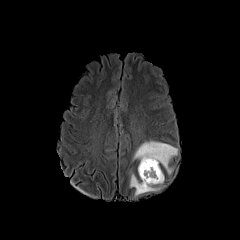
FLAIR magnetic resonance.
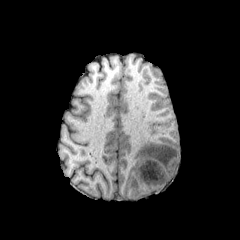
Same slice, T1-weighted MR image.
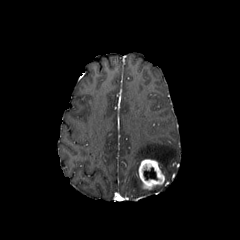
Same slice, post-contrast T1-weighted MRI.
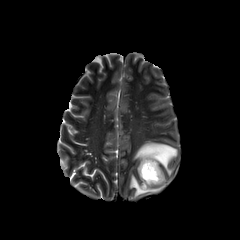
T2-weighted magnetic resonance.
The enhancing tumor appears at 137,158,164,190. 2 edema regions appear at 130,174,160,196; 133,141,177,173. The non-enhancing tumor core is bounded by 144,167,157,179.